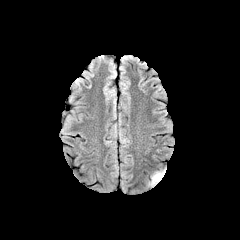
FLAIR MRI.
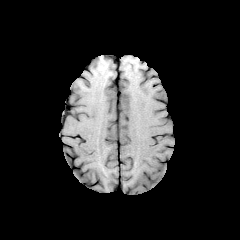
Same slice, T1-weighted MR image.
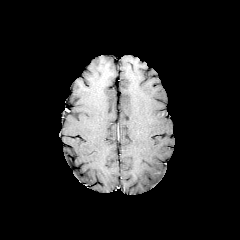
Post-contrast T1-weighted MR image of the same slice.
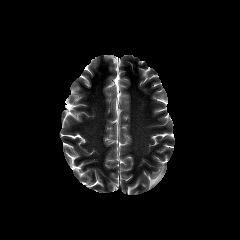
T2-weighted MRI of the same slice.
Image size 240x240.
The edema lies within [147,167,166,186].